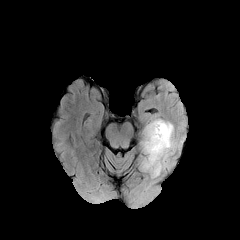
FLAIR magnetic resonance.
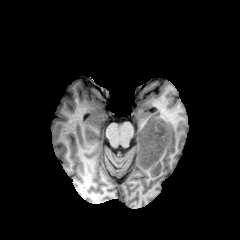
T1-weighted MR.
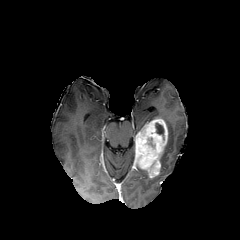
Same slice, post-contrast T1-weighted MR.
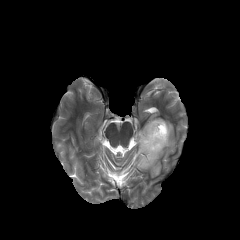
T2-weighted magnetic resonance.
Brain.
Non-enhancing tumor core — 155,123,163,135.
Enhancing tumor — 135,119,167,178.
Edema — 159,120,175,163.